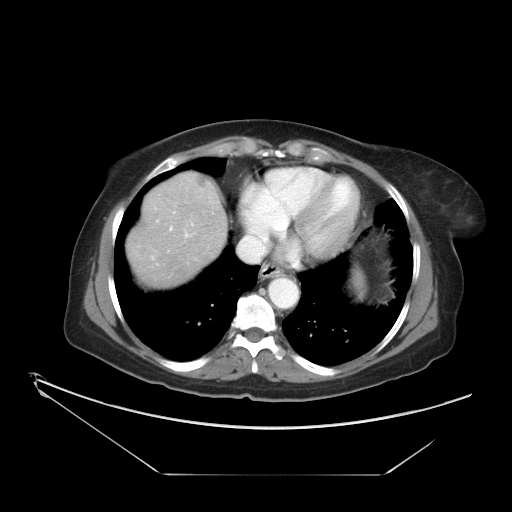
CT scan slice | Liver
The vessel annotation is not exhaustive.
The hepatic vessel lies within region(170, 227, 172, 229). The liver tumor is bounded by region(197, 178, 205, 186).